CT scan slice.
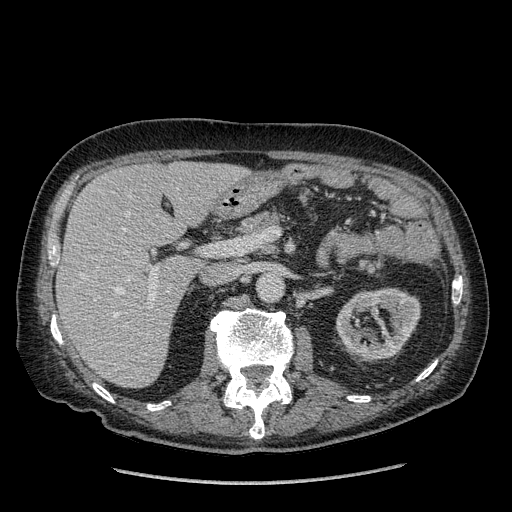
The kidney is located at box=[336, 288, 420, 360]. The liver is located at box=[56, 162, 248, 387].